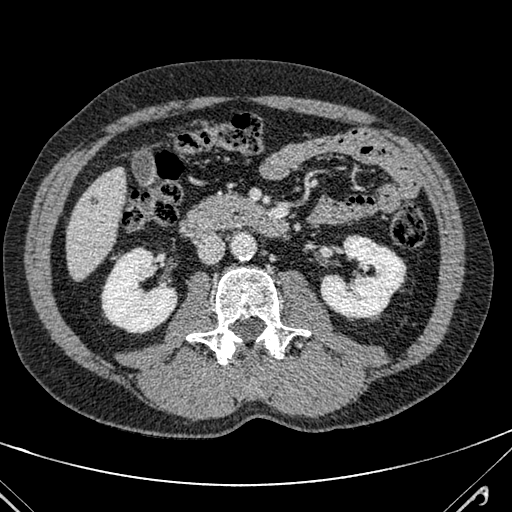

512x512. Computed tomography.

focal_liver_lesion:
  - <bbox>91, 195, 99, 203</bbox>
liver:
  - <bbox>66, 167, 125, 279</bbox>